CT slice

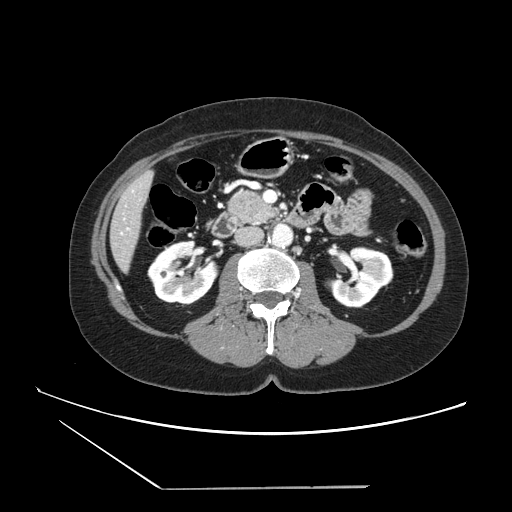 Pancreas = <bbox>229, 192, 278, 222</bbox>.